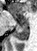
Hippocampus; 37x51 px; Magnetic resonance
2 anterior hippocampus regions appear at x1=24 y1=17 x2=27 y2=22, x1=12 y1=13 x2=14 y2=16. The posterior hippocampus lies within x1=13 y1=23 x2=28 y2=41.